CT scan slice; 512x512; Slice 59/97; Abdomen

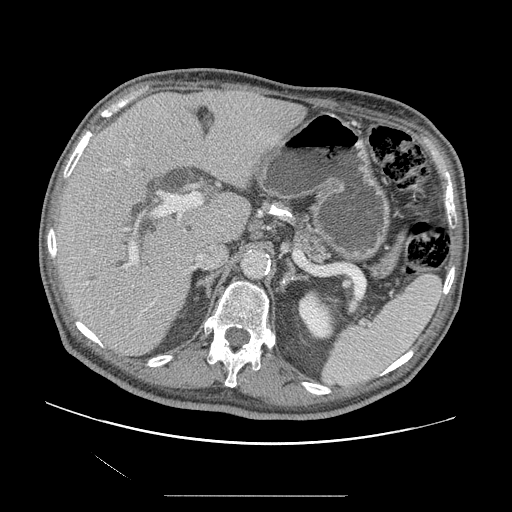

The pancreas is located at <bbox>272, 200, 332, 263</bbox>.